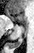

Hippocampus. MR.
Posterior hippocampus: bounding box x1=9 y1=38 x2=22 y2=48.
Anterior hippocampus: bounding box x1=12 y1=17 x2=13 y2=20, x1=18 y1=14 x2=24 y2=20.